Slice index 234 | CT

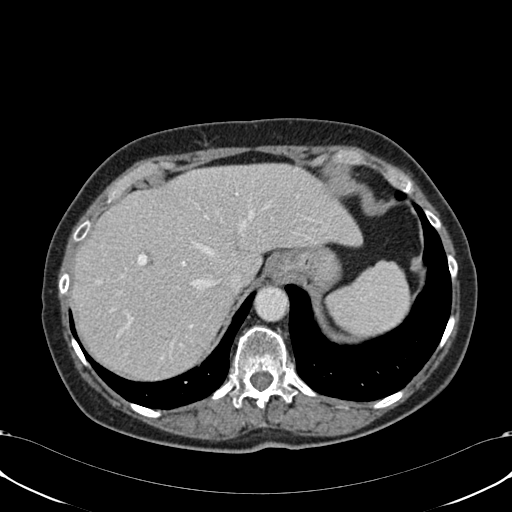 Liver = region(71, 164, 361, 378).